Image width 426 mm | Abdomen | CT slice | 512x512 | Slice 33 of 95 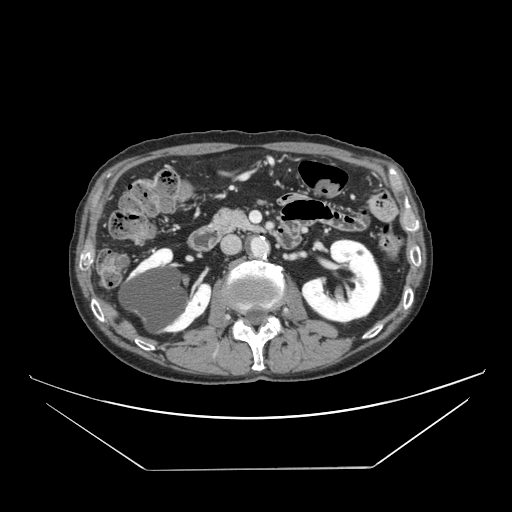
Segmented structures:
• pancreas: x1=210 y1=206 x2=266 y2=234